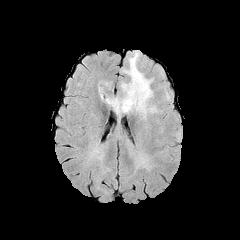
FLAIR MRI.
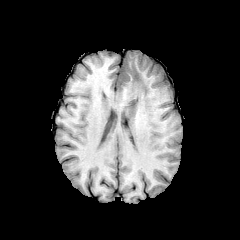
T1-weighted MR image.
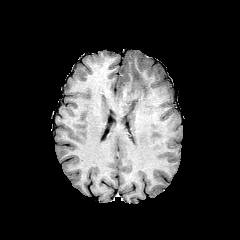
Post-contrast T1-weighted MR image.
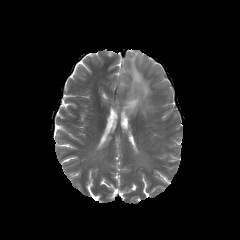
Same slice, T2-weighted magnetic resonance.
240x240 | Brain
<segmentation>
  <edema>{"x1": 110, "y1": 51, "x2": 154, "y2": 115}</edema>
</segmentation>